FLAIR magnetic resonance.
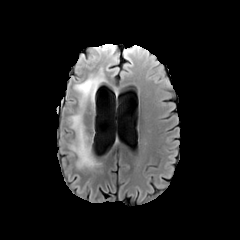
T1-weighted magnetic resonance.
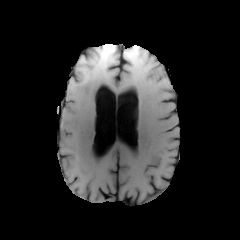
Post-contrast T1-weighted MRI.
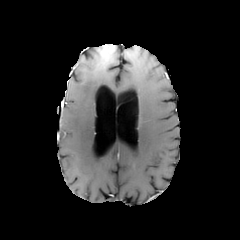
T2-weighted MRI.
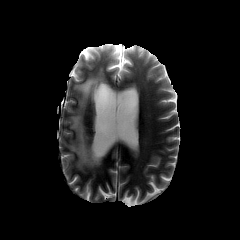
Head; 240x240
The edema appears at (69,47,144,168). 2 non-enhancing tumor core regions appear at (91,46,102,62), (107,47,117,67). The enhancing tumor appears at (100,46,115,63).